Head | Slice 75/155 | 240x240
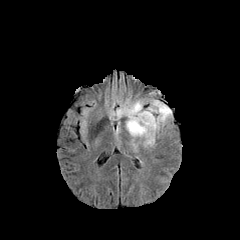
FLAIR MR image.
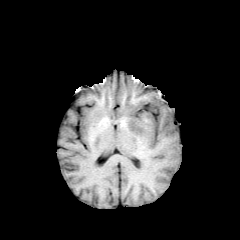
T1-weighted MR image.
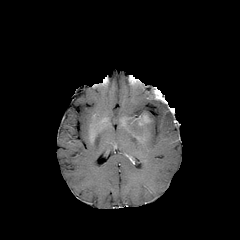
Same slice, post-contrast T1-weighted magnetic resonance.
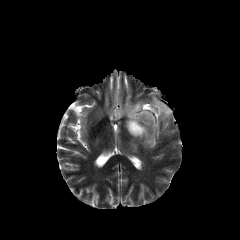
T2-weighted MR.
edema: [120, 95, 173, 152] | non-enhancing tumor core: [132, 115, 148, 124]